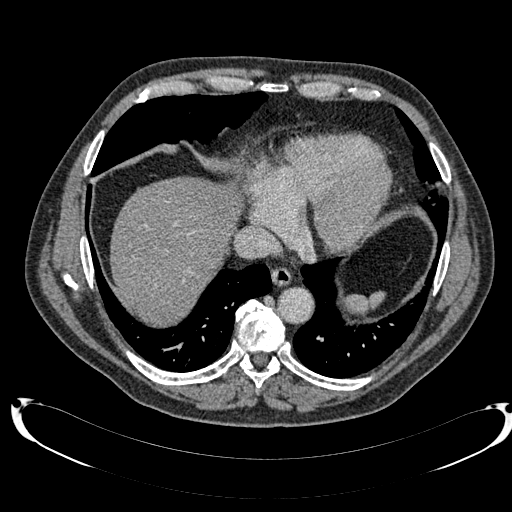 CT scan slice

liver:
  - left=110, top=176, right=240, bottom=324